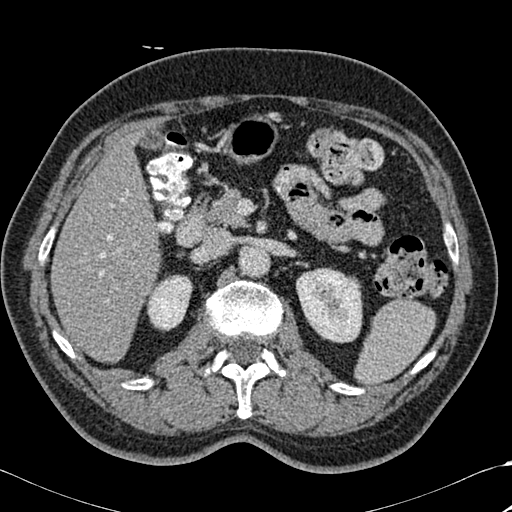
Computed tomography

2 liver regions are bounded by [52,143,159,361], [122,134,138,145]. 2 kidney regions are located at [148,276,191,329], [297,269,361,341]. 7 bone regions are bounded by [331,383,361,394], [207,280,284,418], [412,351,434,372], [124,378,152,389], [39,229,54,260], [444,225,458,262], [54,332,74,357].